Field of view 240 mm wide, 1.00 mm slice spacing | Head | Slice 62/155
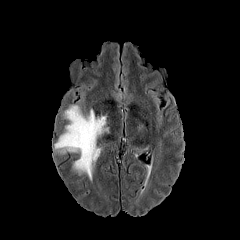
FLAIR MR.
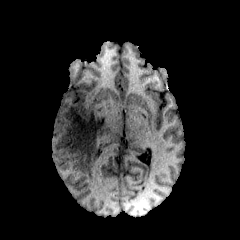
T1-weighted MR.
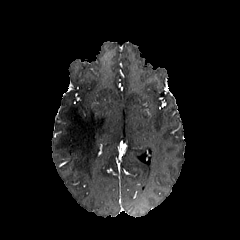
Post-contrast T1-weighted magnetic resonance.
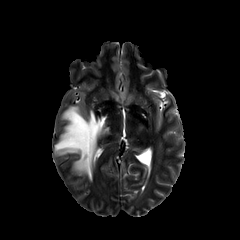
T2-weighted MR.
The edema is located at left=54, top=104, right=108, bottom=180.